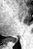
MRI slice | Medial temporal lobe | 33x49 px
Annotated regions:
• posterior hippocampus: [x1=7, y1=38, x2=18, y2=41]